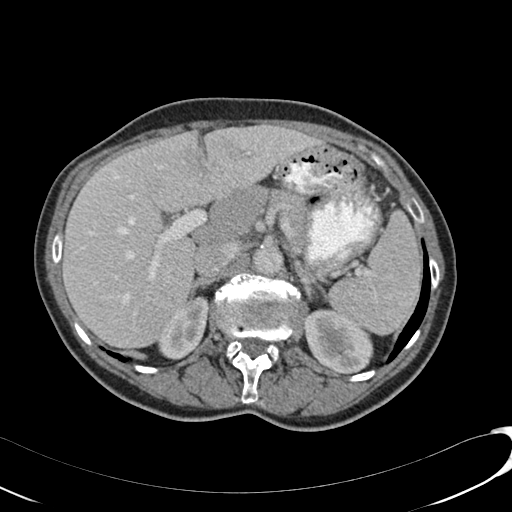
512x512 px; CT image
3 liver lesion regions are bounded by {"x1": 188, "y1": 150, "x2": 204, "y2": 173}, {"x1": 213, "y1": 132, "x2": 252, "y2": 165}, {"x1": 149, "y1": 179, "x2": 159, "y2": 188}. 2 kidney regions are located at {"x1": 304, "y1": 311, "x2": 371, "y2": 372}, {"x1": 157, "y1": 297, "x2": 208, "y2": 358}. The liver is at {"x1": 63, "y1": 125, "x2": 323, "y2": 346}.